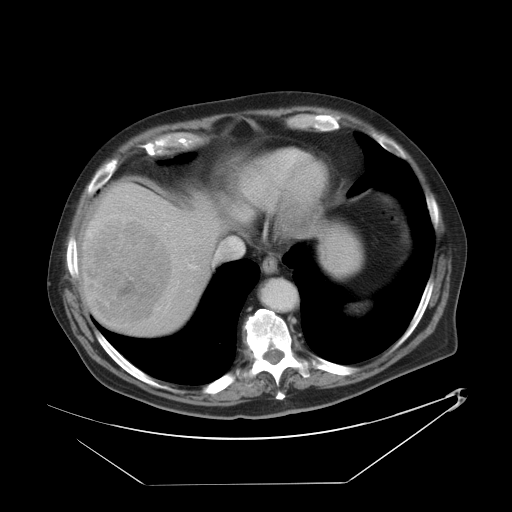 Abdomen; Computed tomography
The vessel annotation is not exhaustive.
{"hepatic_vessel": ["229 239 242 252"], "liver_tumor": ["84 217 173 324"]}